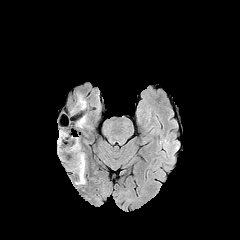
FLAIR MR image.
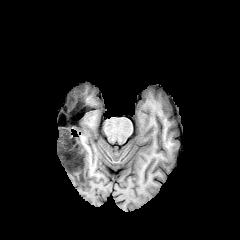
Same slice, T1-weighted magnetic resonance.
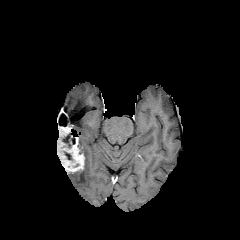
Same slice, post-contrast T1-weighted magnetic resonance.
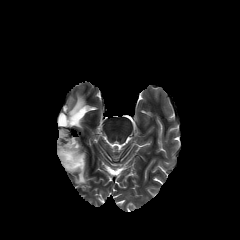
Same slice, T2-weighted MRI.
Brain
enhancing_tumor:
  - bbox=[57, 126, 84, 171]
non-enhancing_tumor_core:
  - bbox=[62, 132, 76, 146]
  - bbox=[70, 100, 83, 113]
edema:
  - bbox=[75, 116, 85, 127]
  - bbox=[74, 157, 86, 184]
  - bbox=[74, 95, 86, 109]